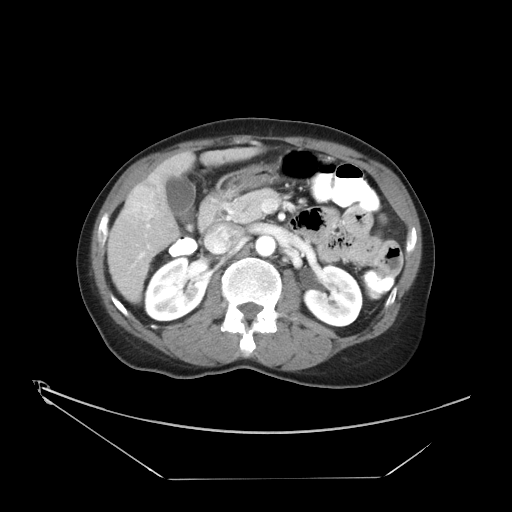

Image size 512x512, Liver, Computed tomography
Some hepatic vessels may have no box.
Hepatic vessel: x1=147 y1=245 x2=149 y2=247, x1=147 y1=225 x2=149 y2=227, x1=139 y1=252 x2=144 y2=257.
Liver tumor: x1=127 y1=183 x2=162 y2=221.